Field of view 240 mm wide, 1.00 mm slice spacing
FLAIR magnetic resonance.
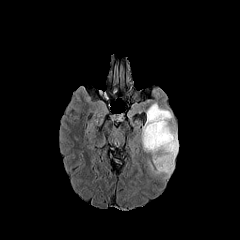
T1-weighted MRI.
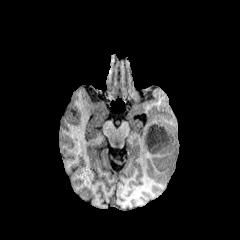
Post-contrast T1-weighted MR image.
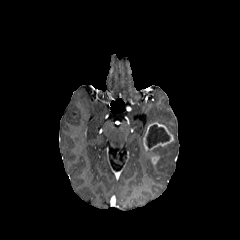
T2-weighted MR image.
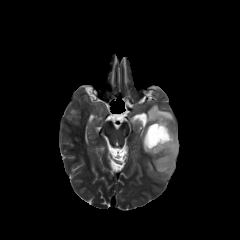
The enhancing tumor is bounded by bbox=[142, 122, 173, 164]. The non-enhancing tumor core appears at bbox=[146, 124, 169, 148]. The edema lies within bbox=[139, 104, 178, 179].